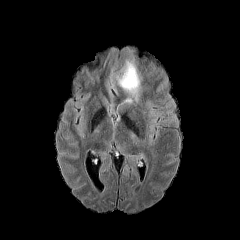
FLAIR MR.
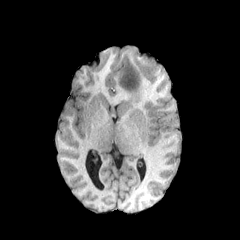
T1-weighted magnetic resonance.
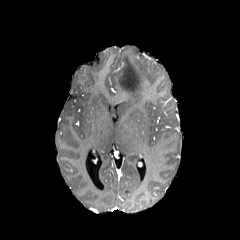
Post-contrast T1-weighted magnetic resonance.
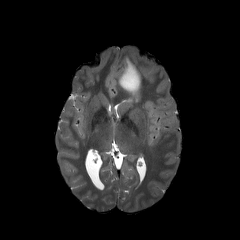
T2-weighted MR.
Head
Edema: [116, 61, 142, 103].